FLAIR MR image.
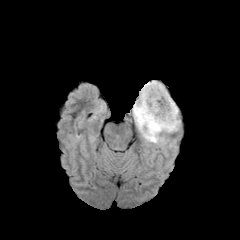
T1-weighted MRI.
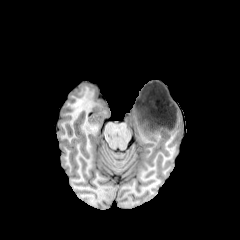
Post-contrast T1-weighted magnetic resonance.
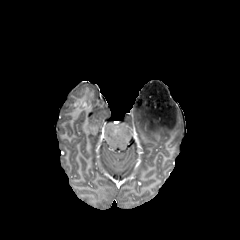
T2-weighted MR.
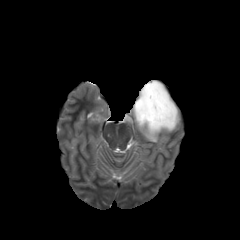
240x240.
The non-enhancing tumor core is bounded by x1=134, y1=81, x2=177, y2=130. The edema is at x1=127, y1=101, x2=180, y2=149.